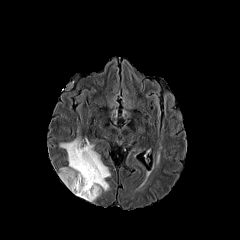
FLAIR MR image.
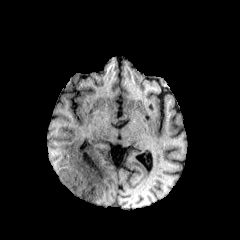
Same slice, T1-weighted MR image.
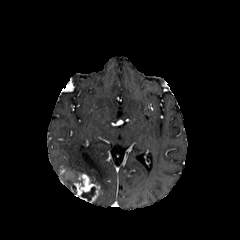
Post-contrast T1-weighted magnetic resonance.
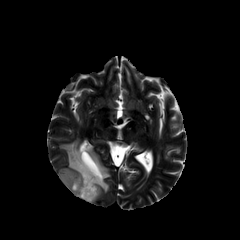
T2-weighted MR.
Image size 240x240, Head
edema:
  - 59, 172, 72, 189
  - 60, 137, 111, 191
non-enhancing_tumor_core:
  - 81, 187, 95, 201
enhancing_tumor:
  - 60, 170, 73, 178
  - 73, 172, 100, 202